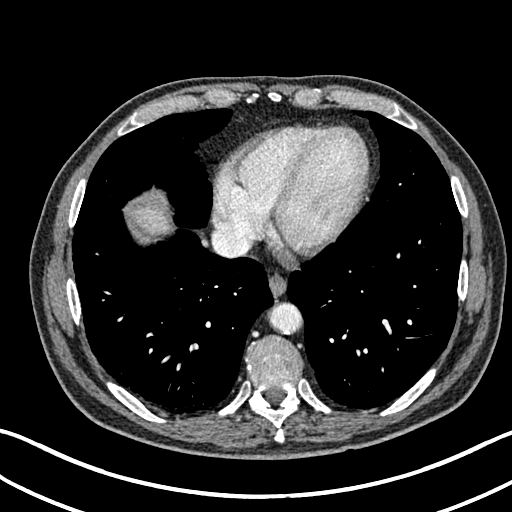
CT scan slice | Liver
- liver: [131, 208, 168, 233]